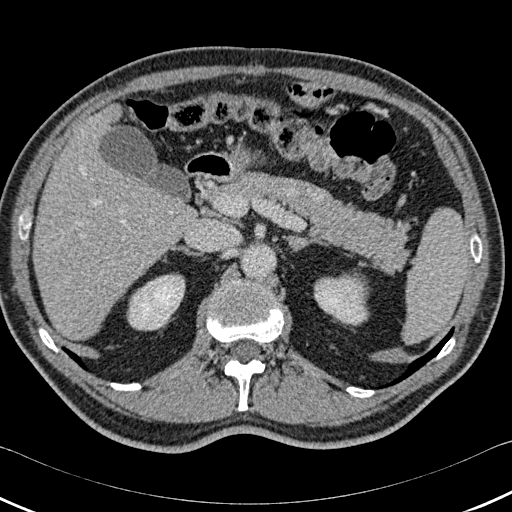
512x512. CT image.

2 liver regions are located at {"x1": 34, "y1": 111, "x2": 197, "y2": 339}, {"x1": 111, "y1": 105, "x2": 121, "y2": 120}. 2 kidney regions are located at {"x1": 315, "y1": 279, "x2": 365, "y2": 323}, {"x1": 129, "y1": 275, "x2": 184, "y2": 329}. 2 lung regions appear at {"x1": 370, "y1": 327, "x2": 454, "y2": 388}, {"x1": 68, "y1": 350, "x2": 92, "y2": 372}. 8 bone regions appear at {"x1": 111, "y1": 383, "x2": 140, "y2": 390}, {"x1": 39, "y1": 329, "x2": 57, "y2": 351}, {"x1": 207, "y1": 280, "x2": 283, "y2": 343}, {"x1": 437, "y1": 338, "x2": 454, "y2": 359}, {"x1": 471, "y1": 236, "x2": 481, "y2": 261}, {"x1": 347, "y1": 387, "x2": 373, "y2": 397}, {"x1": 225, "y1": 359, "x2": 264, "y2": 410}, {"x1": 20, "y1": 217, "x2": 30, "y2": 238}.